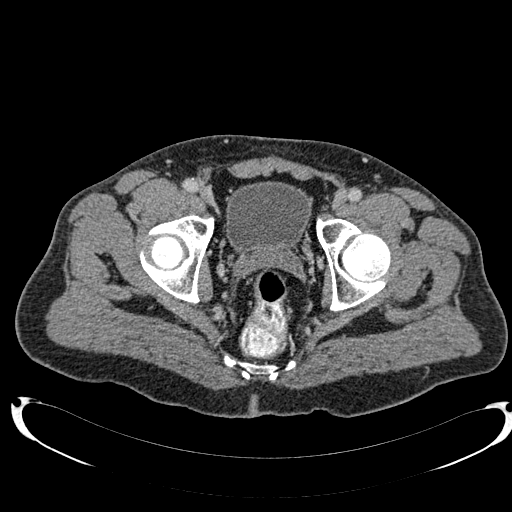
CT slice.

urinary_bladder:
  - 226:181:310:261